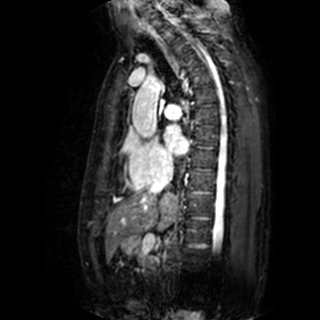
MR image. Cardiac.

The left atrium is located at [x1=164, y1=124, x2=188, y2=155].